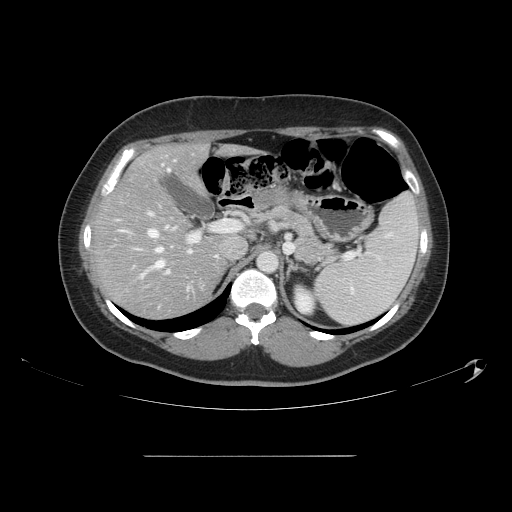

CT slice. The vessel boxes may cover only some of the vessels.
hepatic vessel: box=[166, 226, 174, 229]; box=[166, 270, 169, 273]; box=[140, 271, 146, 277]; box=[188, 250, 191, 252]; box=[148, 229, 157, 236]; box=[156, 247, 162, 251]; box=[148, 212, 152, 214]; box=[168, 168, 169, 170]; box=[121, 230, 124, 231]; box=[152, 261, 163, 267]